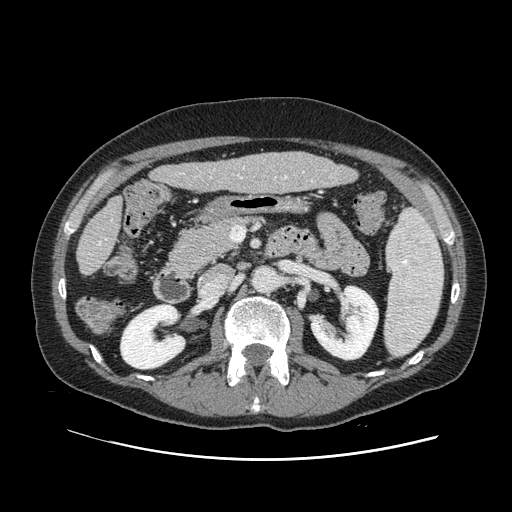

CT image.

Pancreas — <bbox>169, 217, 261, 279</bbox>.